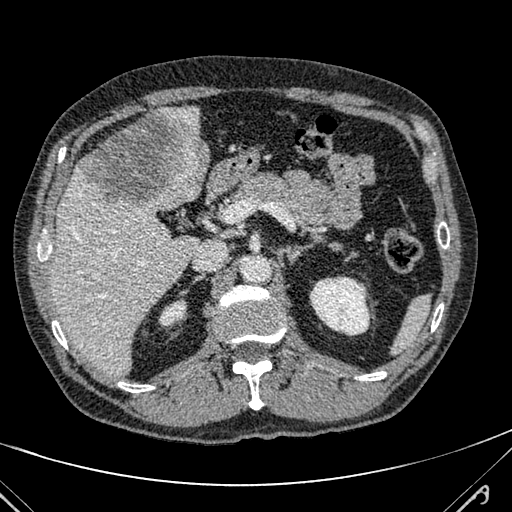 Liver | CT scan slice
Hepatic lesion = box=[78, 109, 208, 204].
Liver = box=[51, 162, 202, 374]; box=[167, 105, 200, 135].